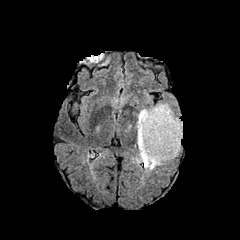
FLAIR MR.
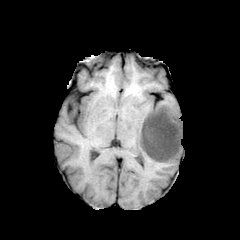
T1-weighted magnetic resonance.
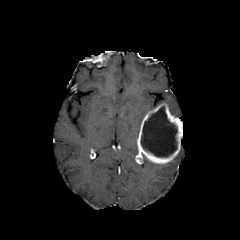
Same slice, post-contrast T1-weighted MRI.
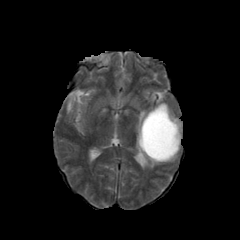
Same slice, T2-weighted MRI.
240x240 px
Enhancing tumor: box=[137, 103, 182, 164].
Edema: box=[143, 160, 160, 171]; box=[134, 106, 154, 151].
Non-enhancing tumor core: box=[141, 107, 176, 156].